CT image; 512x512 px

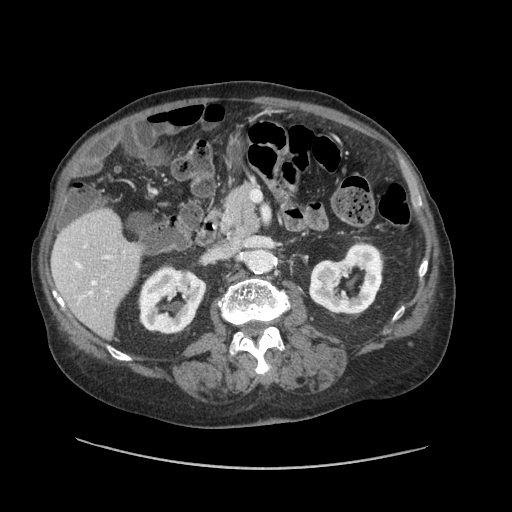 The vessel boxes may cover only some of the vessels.
The hepatic vessel is bounded by l=245, t=239, r=250, b=245.